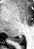

Image size 34x49; MRI
<segmentation>
  <posterior_hippocampus>left=10, top=36, right=22, bottom=42</posterior_hippocampus>
</segmentation>